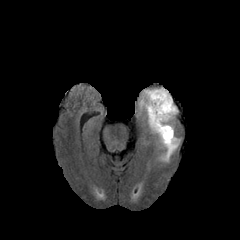
FLAIR MRI.
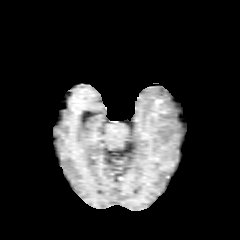
Same slice, T1-weighted MR image.
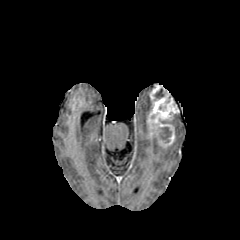
Same slice, post-contrast T1-weighted MRI.
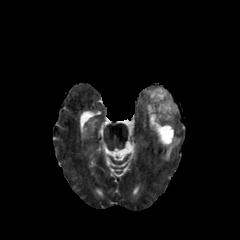
T2-weighted MR.
Enhancing tumor = [147, 86, 178, 148].
Non-enhancing tumor core = [161, 127, 171, 139].
Edema = [138, 89, 150, 114], [161, 138, 180, 161].